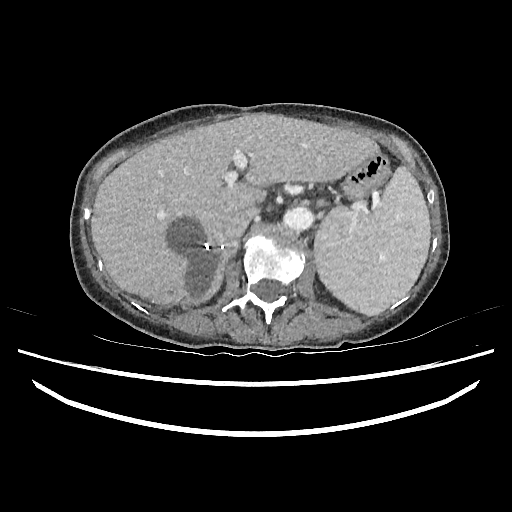
CT slice. The liver appears at 91 114 376 305. The hepatic lesion appears at 169 219 218 295.